CT; Liver 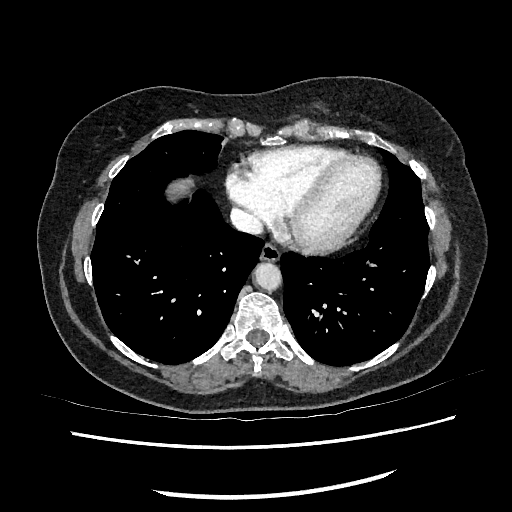

Segmented structures:
* liver: bbox=[175, 181, 190, 195]